MR image | Slice index 19
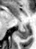

* posterior hippocampus: box=[16, 27, 28, 39]